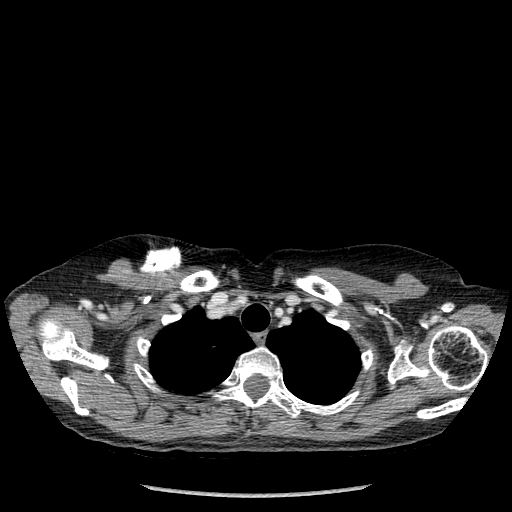

Thorax; CT
lung: x1=266, y1=309, x2=360, y2=404; x1=149, y1=304, x2=269, y2=394 | bone: x1=59, y1=377, x2=88, y2=415; x1=361, y1=349, x2=373, y2=370; x1=179, y1=270, x2=219, y2=293; x1=104, y1=374, x2=113, y2=382; x1=388, y1=325, x2=487, y2=390; x1=417, y1=397, x2=467, y2=419; x1=325, y1=310, x2=349, y2=329; x1=38, y1=315, x2=108, y2=372; x1=133, y1=363, x2=159, y2=391; x1=213, y1=346, x2=359, y2=417; x1=136, y1=336, x2=150, y2=356; x1=294, y1=275, x2=342, y2=307; x1=161, y1=310, x2=181, y2=324